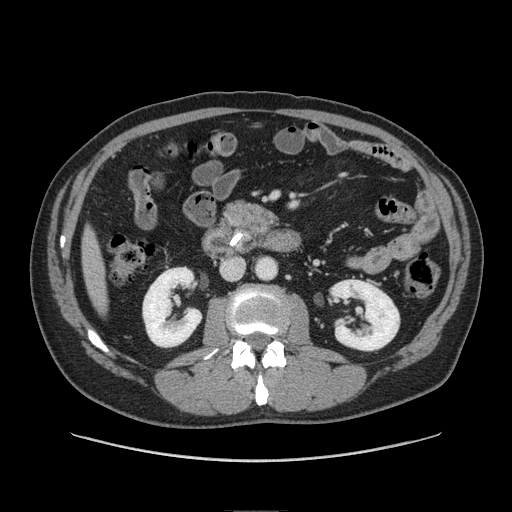

CT.
Pancreas = 218,198,282,245.